Head; Image size 240x240
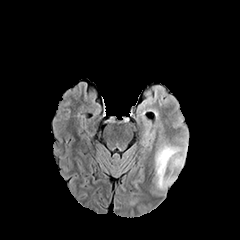
FLAIR magnetic resonance.
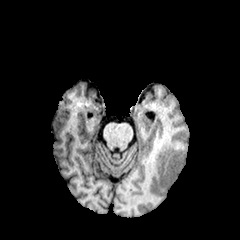
Same slice, T1-weighted MRI.
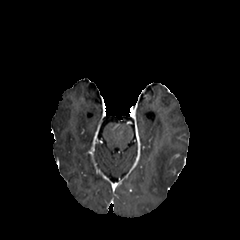
Same slice, post-contrast T1-weighted magnetic resonance.
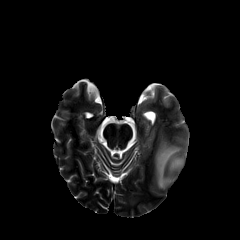
T2-weighted magnetic resonance.
The edema lies within rect(155, 141, 184, 187).